CT scan slice | 512x512 | Abdomen
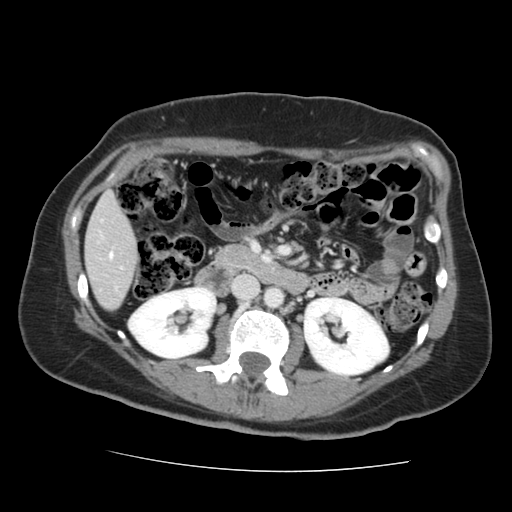
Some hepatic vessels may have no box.
Hepatic vessel — (109,253,112,258).